FLAIR MR.
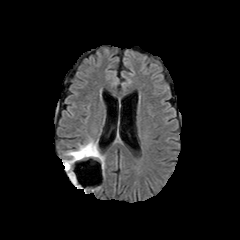
T1-weighted MRI.
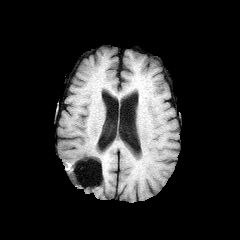
Post-contrast T1-weighted MR image.
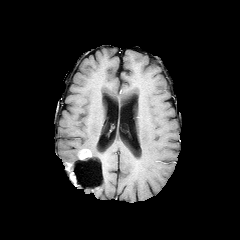
T2-weighted magnetic resonance.
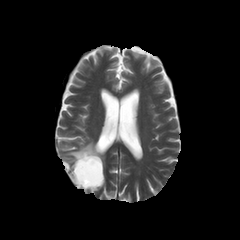
- non-enhancing tumor core: bbox(72, 146, 103, 179)
- enhancing tumor: bbox(78, 149, 92, 159)
- edema: bbox(63, 137, 96, 169)